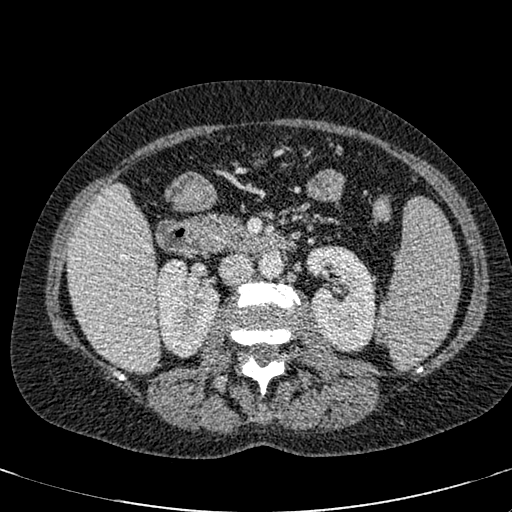 Computed tomography, 512x512

liver: 67:184:159:371 | kidney: 157:260:218:356, 307:246:374:350